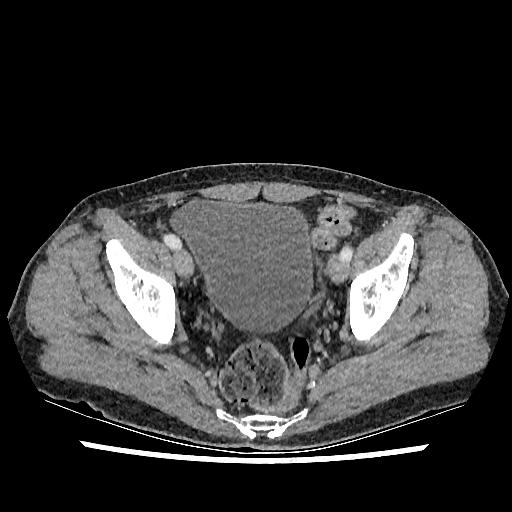 Image size 512x512, Computed tomography, Pelvis
Urinary bladder = left=175, top=198, right=315, bottom=333.